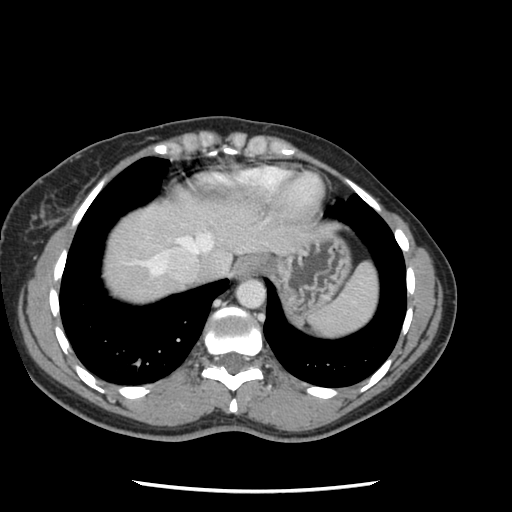

CT | 512x512 px | Liver
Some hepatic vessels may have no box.
2 hepatic vessel regions are located at x1=178, y1=234, x2=211, y2=252; x1=141, y1=253, x2=165, y2=273.